512x512 px. CT.

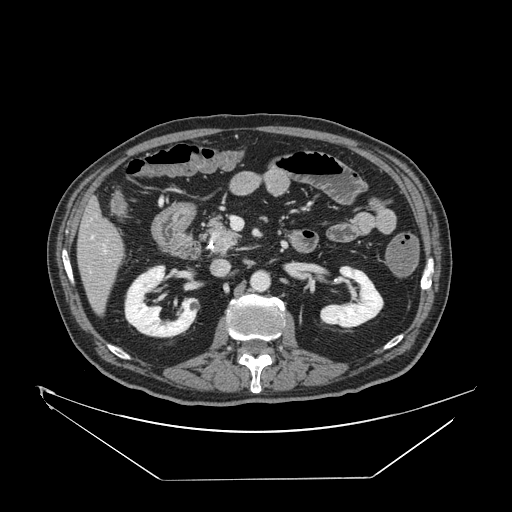

The pancreatic tumor is at 211,229,236,251. The pancreas is at 197,212,243,257.